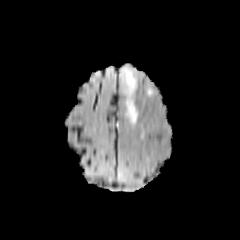
FLAIR MR image.
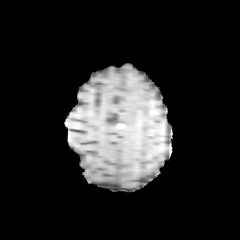
Same slice, T1-weighted MRI.
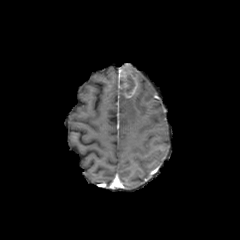
Same slice, post-contrast T1-weighted magnetic resonance.
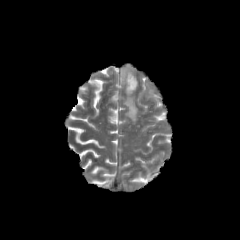
T2-weighted MR image.
240x240, Brain
Edema at x1=125, y1=96, x2=138, y2=123.
Non-enhancing tumor core at x1=120, y1=75, x2=135, y2=94.
Enhancing tumor at x1=120, y1=65, x2=137, y2=98.